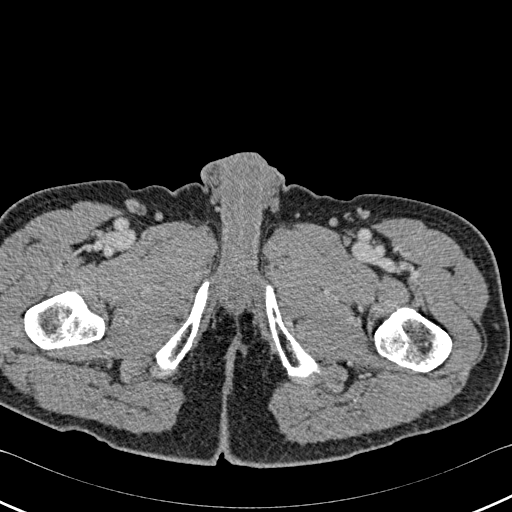 CT
<segmentation>
  <bone>25, 291, 104, 349; 266, 285, 318, 379; 375, 308, 451, 371; 156, 281, 208, 369</bone>
</segmentation>